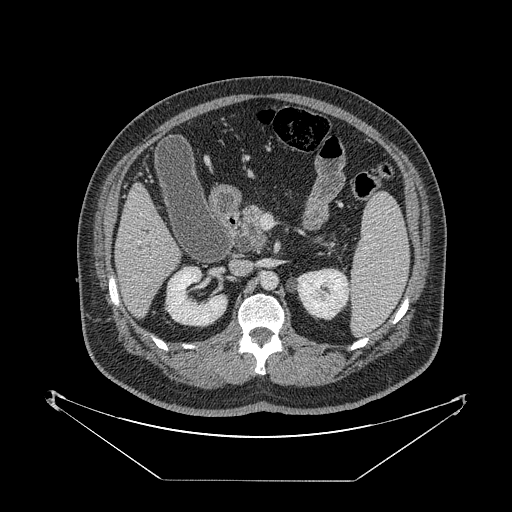 CT slice | 512x512
• pancreas: l=237, t=206, r=267, b=251